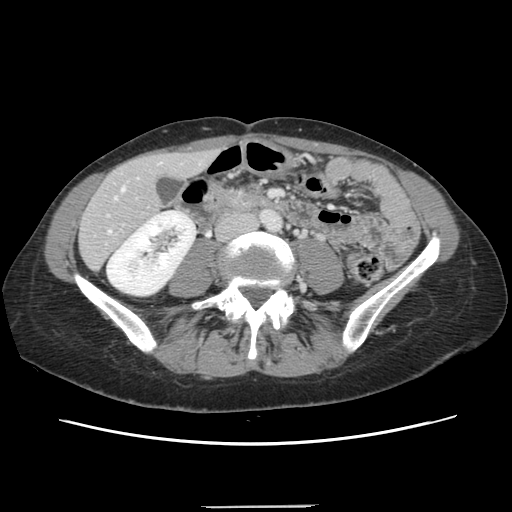
CT scan slice, Image size 512x512

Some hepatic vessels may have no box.
hepatic vessel: 158, 163, 160, 164; 108, 230, 110, 232; 122, 187, 124, 191; 114, 197, 116, 199